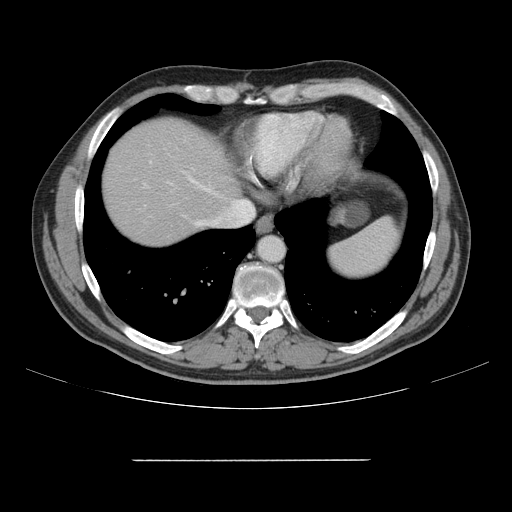
Computed tomography.

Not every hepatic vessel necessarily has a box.
{
  "hepatic_vessel": [
    "bbox(195, 220, 205, 226)",
    "bbox(143, 185, 148, 187)",
    "bbox(167, 182, 170, 183)",
    "bbox(182, 171, 209, 191)"
  ]
}